512x512, CT
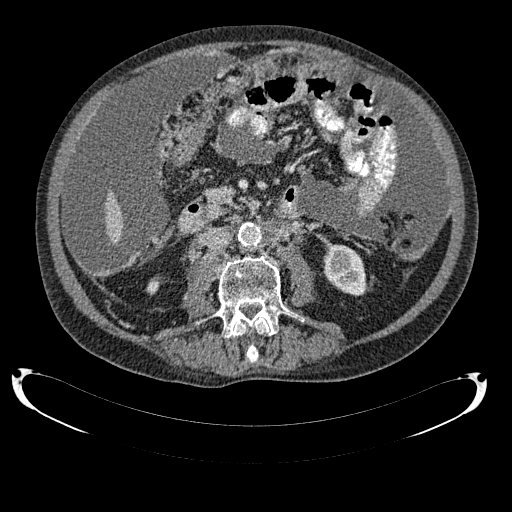 Kidney = (147,281,158,293), (324,245,365,295).
Liver = (105,192,123,242).